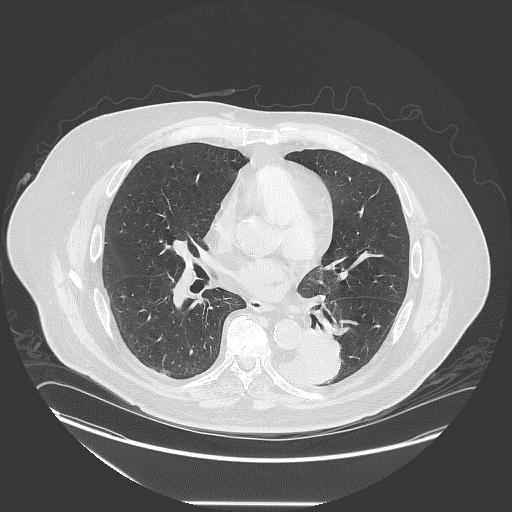 CT image. Chest. 512x512 px. The lung tumor is bounded by 278 328 344 385.